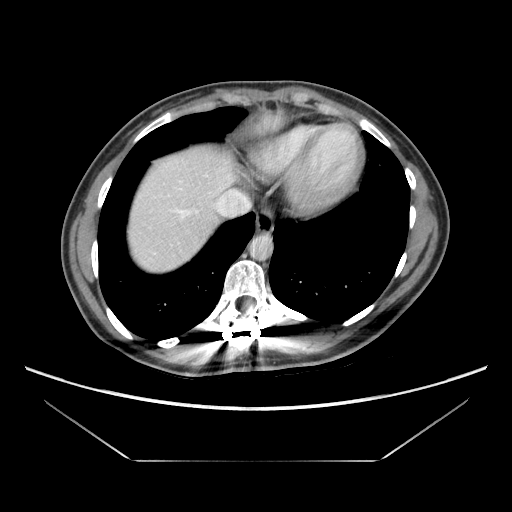
CT
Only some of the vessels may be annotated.
hepatic_vessel:
  - left=215, top=191, right=248, bottom=214
  - left=169, top=209, right=196, bottom=218